Slice 44 of 79, Computed tomography
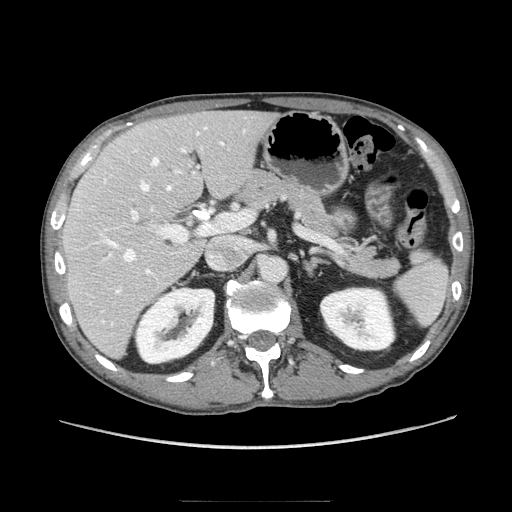 Pancreas: region(238, 171, 338, 239); region(344, 245, 398, 277).